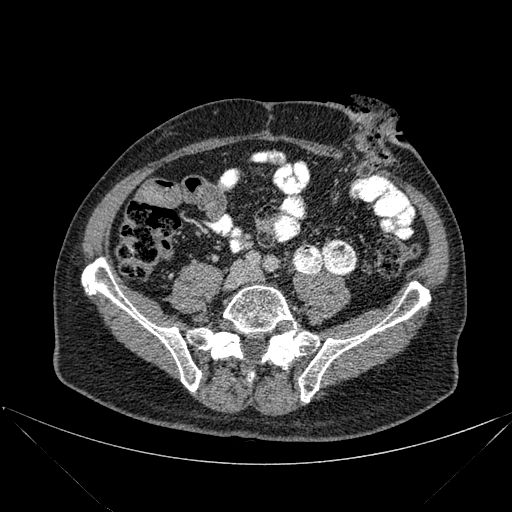

512x512 px | CT slice
Bone at l=187, t=328, r=242, b=358; l=223, t=281, r=430, b=402; l=82, t=258, r=201, b=391.